CT 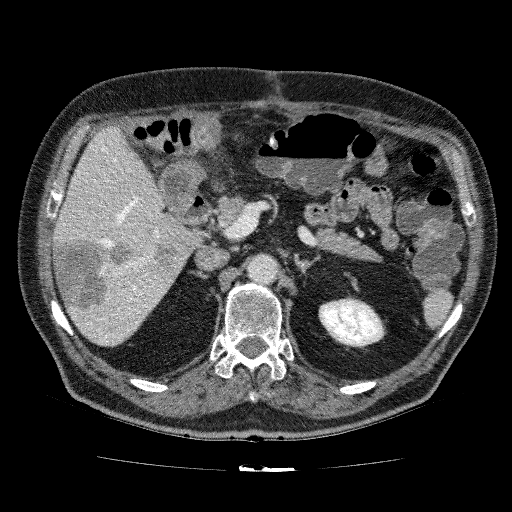
3 focal liver lesion regions are located at box=[144, 173, 151, 182]; box=[51, 234, 137, 311]; box=[152, 241, 179, 274]. The liver is at box=[51, 125, 202, 346]. The kidney appears at box=[319, 298, 383, 346].